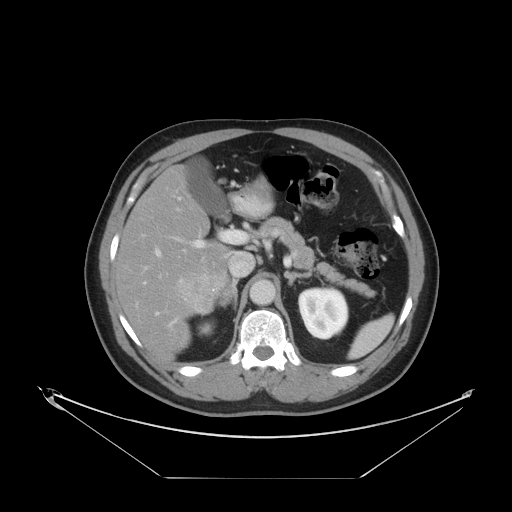
Liver; CT slice

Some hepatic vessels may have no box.
Liver tumor: [177, 270, 233, 314].
Hepatic vessel: [221, 230, 234, 240], [178, 198, 180, 199], [174, 237, 181, 241], [155, 249, 160, 255], [183, 249, 185, 251], [156, 312, 158, 314], [144, 282, 145, 283], [144, 267, 146, 269], [168, 320, 174, 326], [193, 240, 203, 247].